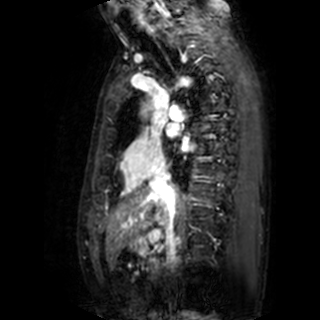
Magnetic resonance
left_atrium:
  - (left=166, top=125, right=177, bottom=137)
  - (left=182, top=142, right=194, bottom=150)